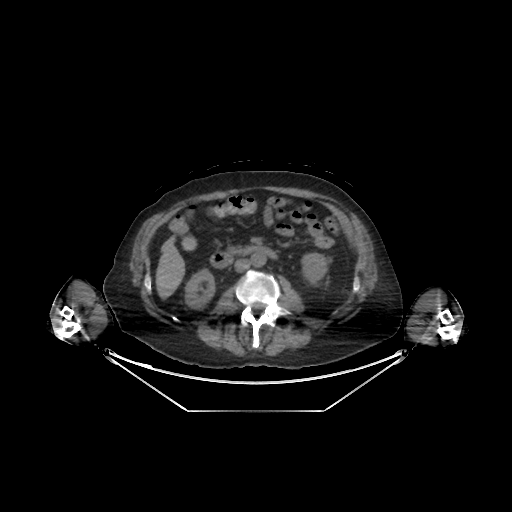 CT slice
Segmented structures:
- liver: (156,237,184,297), (182,237,196,249)
- kidney: (180,267,219,310), (299,252,331,290)